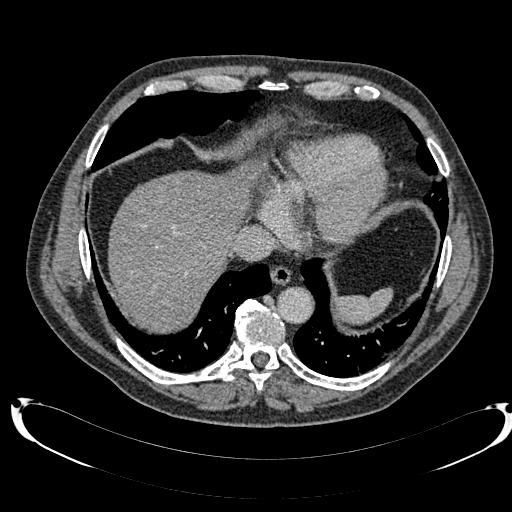
CT; 512x512
The liver appears at x1=108, y1=160, x2=263, y2=332.